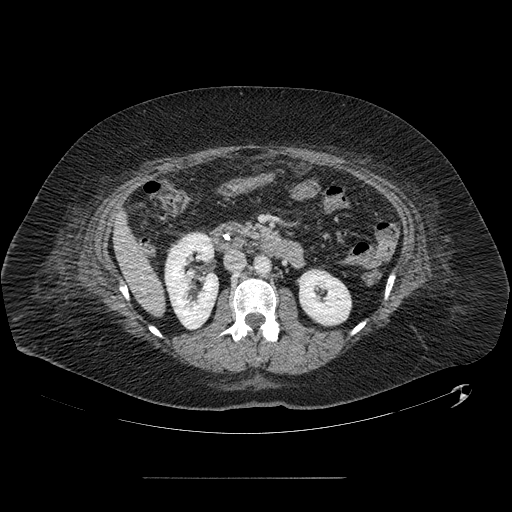
Abdomen; CT scan slice

The pancreas lies within region(245, 225, 278, 240).